MR; Field of view 32x46 mm; Hippocampus

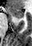

{"anterior_hippocampus": ["rect(9, 8, 23, 18)"]}